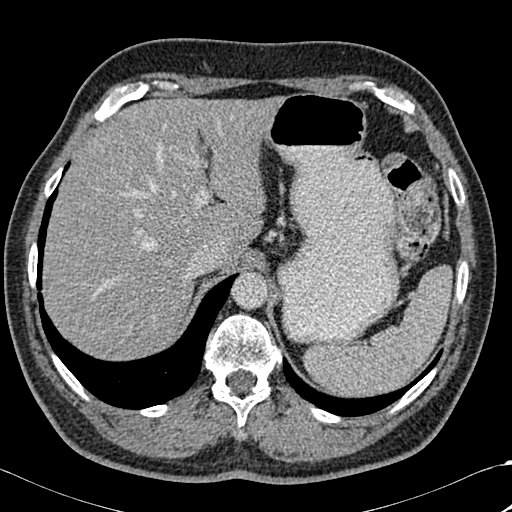 Abdomen; CT; Image size 512x512
11 bone regions are bounded by box=[45, 169, 61, 195]; box=[374, 89, 413, 113]; box=[28, 244, 37, 285]; box=[457, 262, 467, 301]; box=[53, 356, 86, 398]; box=[205, 315, 281, 426]; box=[141, 405, 166, 416]; box=[95, 83, 148, 120]; box=[311, 409, 339, 422]; box=[449, 170, 464, 204]; box=[393, 370, 435, 410]. 3 lung regions are bounded by box=[38, 274, 237, 409]; box=[283, 350, 442, 416]; box=[36, 187, 57, 290]. The liver is located at box=[43, 98, 276, 360].